Slice 181/192 | CT image
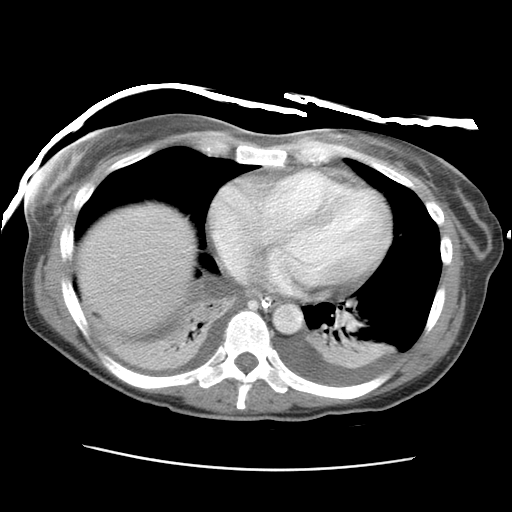
Segmented structures:
* liver: region(78, 206, 194, 332)